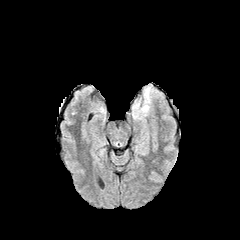
FLAIR magnetic resonance.
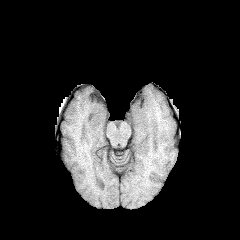
T1-weighted MR.
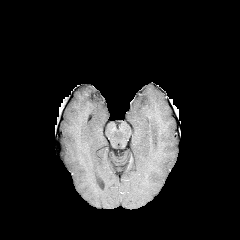
Post-contrast T1-weighted MR image.
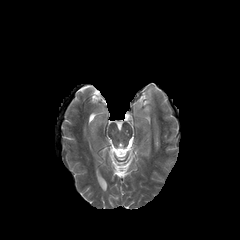
T2-weighted magnetic resonance.
240x240
The edema is bounded by <bbox>141, 95, 150, 116</bbox>.